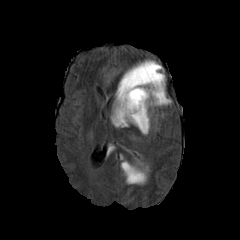
FLAIR MR.
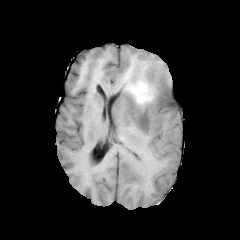
T1-weighted MRI.
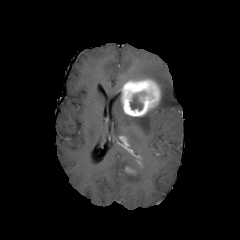
Same slice, post-contrast T1-weighted MRI.
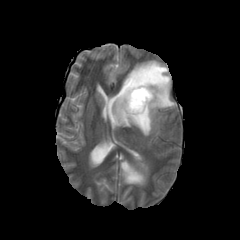
T2-weighted MRI of the same slice.
Brain
2 edema regions are bounded by x1=121 y1=160 x2=146 y2=184, x1=111 y1=60 x2=171 y2=134. The enhancing tumor is located at x1=120 y1=78 x2=161 y2=116. The non-enhancing tumor core is located at x1=130 y1=94 x2=142 y2=109.